FLAIR MR.
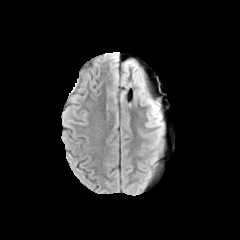
T1-weighted magnetic resonance.
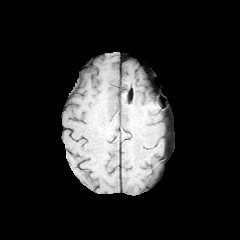
Post-contrast T1-weighted MRI.
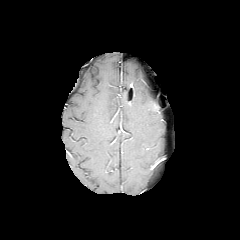
T2-weighted magnetic resonance.
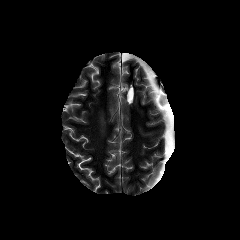
Head | 240x240 px
Edema — 142:81:164:146.